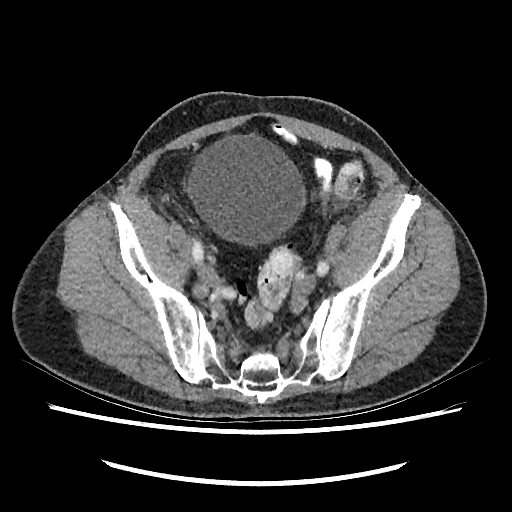 Computed tomography

<segmentation>
  <urinary_bladder><bbox>186, 132, 306, 247</bbox></urinary_bladder>
</segmentation>